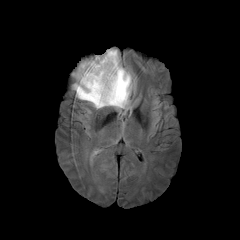
FLAIR MR.
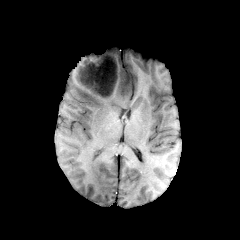
T1-weighted magnetic resonance.
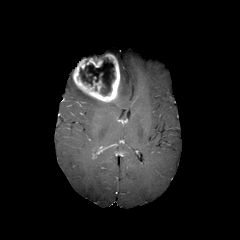
Same slice, post-contrast T1-weighted MRI.
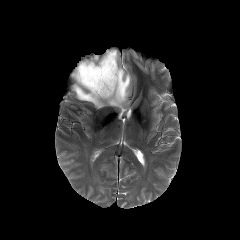
Same slice, T2-weighted MR.
240x240 px; Brain
Edema at region(72, 48, 135, 116).
Enhancing tumor at region(73, 54, 120, 103).
Non-enhancing tumor core at region(79, 56, 115, 95).